Slice 41/155. Brain.
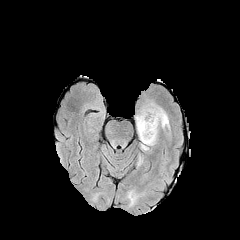
FLAIR MR image.
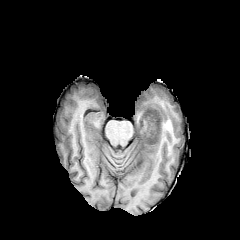
T1-weighted MR of the same slice.
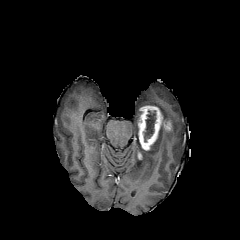
Same slice, post-contrast T1-weighted MRI.
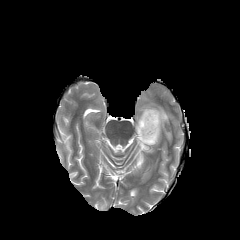
Same slice, T2-weighted MR image.
{"non-enhancing_tumor_core": ["143:109:156:142"], "edema": ["157:107:168:140"], "enhancing_tumor": ["138:106:162:150"]}